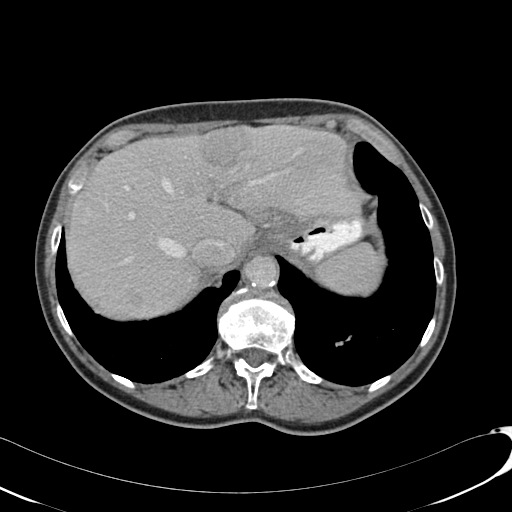

Image size 512x512; Abdomen; Computed tomography

2 focal liver lesion regions appear at {"x1": 201, "y1": 127, "x2": 251, "y2": 168}, {"x1": 131, "y1": 293, "x2": 140, "y2": 305}. The liver lies within {"x1": 67, "y1": 124, "x2": 360, "y2": 317}.